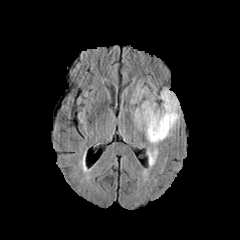
FLAIR MRI.
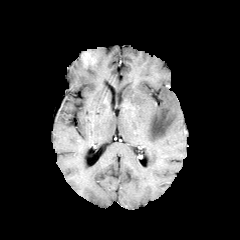
T1-weighted MRI of the same slice.
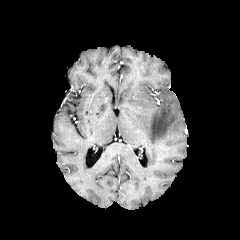
Same slice, post-contrast T1-weighted MRI.
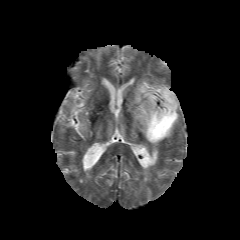
Same slice, T2-weighted MR.
Brain
Edema: {"x1": 135, "y1": 82, "x2": 180, "y2": 144}.